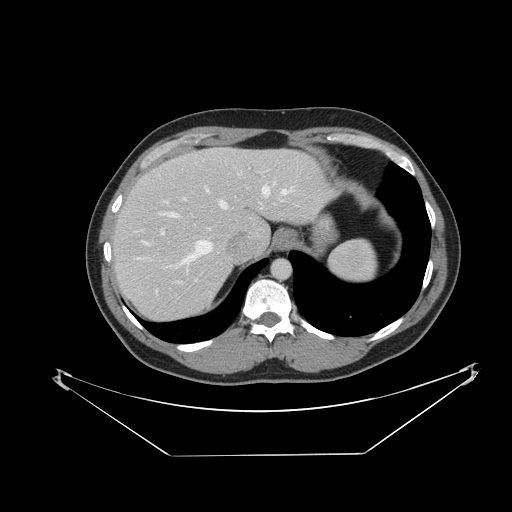

512x512 px, Abdomen, CT scan slice
Spleen: [330,241,376,285].